Abdomen; CT; Slice index 75
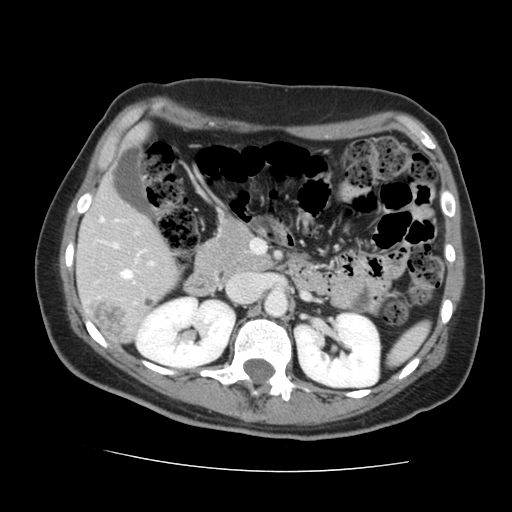
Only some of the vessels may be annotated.
4 hepatic vessel regions are located at box(100, 218, 102, 221); box(112, 244, 117, 247); box(120, 270, 131, 278); box(149, 263, 152, 265). The liver tumor is at box(91, 302, 128, 340).